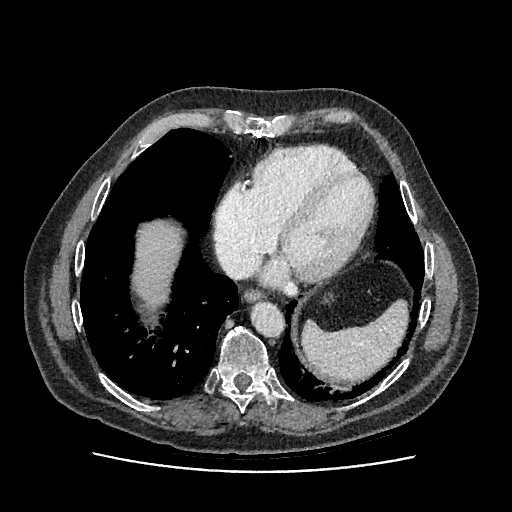

Abdomen, 512x512 px, CT image

{
  "liver": [
    "<bbox>134, 222, 180, 306</bbox>"
  ]
}